Slice 20 of 97. CT image.

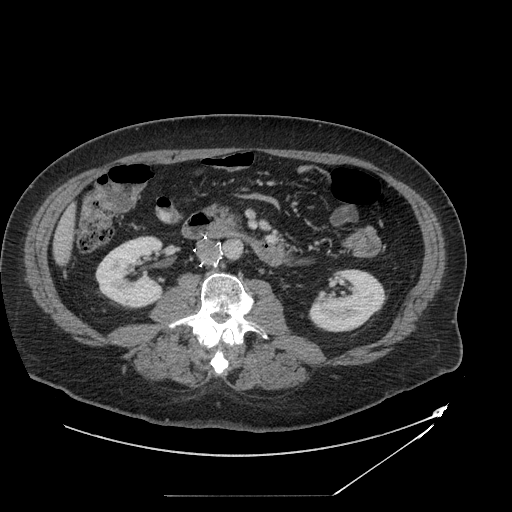

Pancreas — {"x1": 209, "y1": 205, "x2": 237, "y2": 222}.